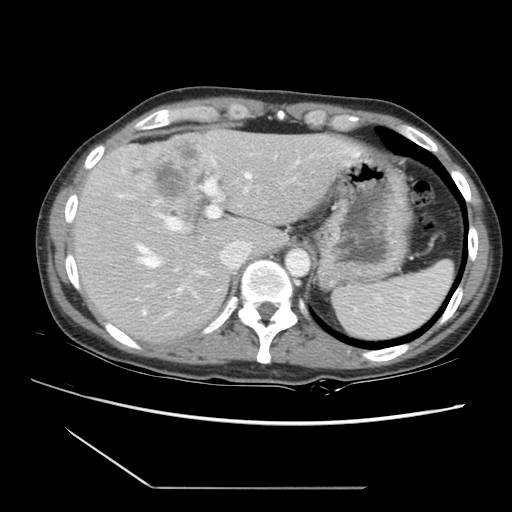

CT slice.
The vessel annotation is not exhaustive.
The liver tumor lies within (left=131, top=136, right=203, bottom=215). The top 15 hepatic vessel regions (of 26) are bounded by (left=244, top=186, right=251, bottom=194), (left=116, top=194, right=134, bottom=198), (left=121, top=168, right=125, bottom=174), (left=154, top=214, right=183, bottom=230), (left=245, top=173, right=251, bottom=179), (left=202, top=178, right=222, bottom=201), (left=136, top=244, right=159, bottom=268), (left=196, top=271, right=206, bottom=274), (left=220, top=252, right=223, bottom=261), (left=163, top=312, right=171, bottom=318), (left=153, top=200, right=159, bottom=204), (left=177, top=285, right=197, bottom=297), (left=203, top=153, right=215, bottom=165), (left=138, top=182, right=144, bottom=189), (left=207, top=206, right=219, bottom=219).